CT. Slice 100/836. 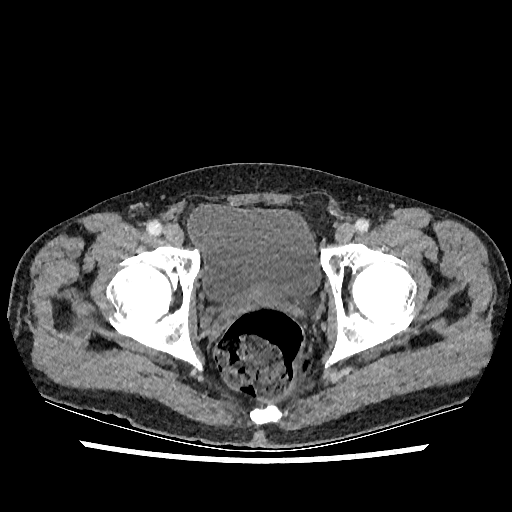

Annotated regions:
* urinary bladder: [x1=189, y1=203, x2=321, y2=327]